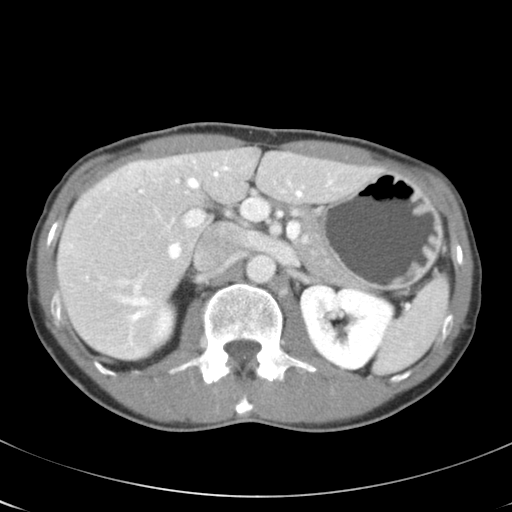 Computed tomography | 512x512 px | Abdomen
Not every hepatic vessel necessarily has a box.
<segmentation>
  <hepatic_vessel>170 245 179 256, 135 285 139 293, 296 191 300 195, 224 167 227 168, 120 296 149 305, 141 190 143 191, 242 201 249 218, 328 182 331 184, 194 159 195 162, 186 210 203 225, 131 311 141 320, 189 179 197 186, 176 180 178 181, 215 172 217 175</hepatic_vessel>
</segmentation>